T2-weighted MR.
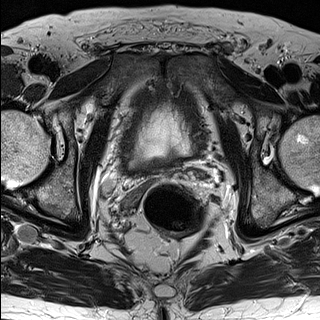
ADC MR.
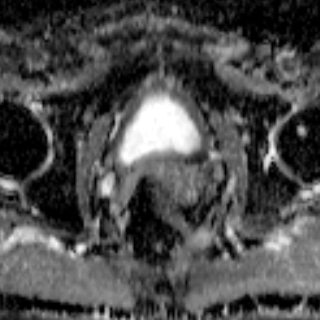
320x320 px
Prostate transition zone — (139, 155, 177, 171).